Head
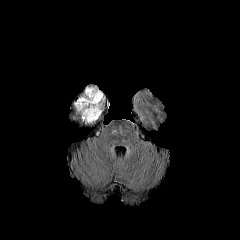
FLAIR magnetic resonance.
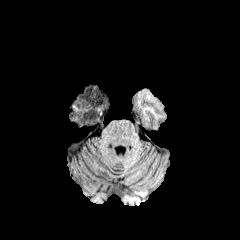
T1-weighted magnetic resonance.
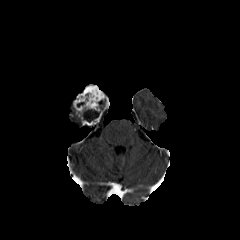
Post-contrast T1-weighted magnetic resonance.
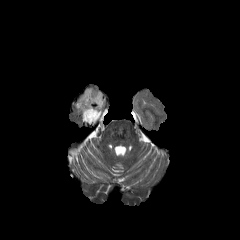
Same slice, T2-weighted MR image.
3 non-enhancing tumor core regions are bounded by 69 101 81 124, 97 98 105 109, 82 108 100 122. The enhancing tumor is located at 73 84 109 128.